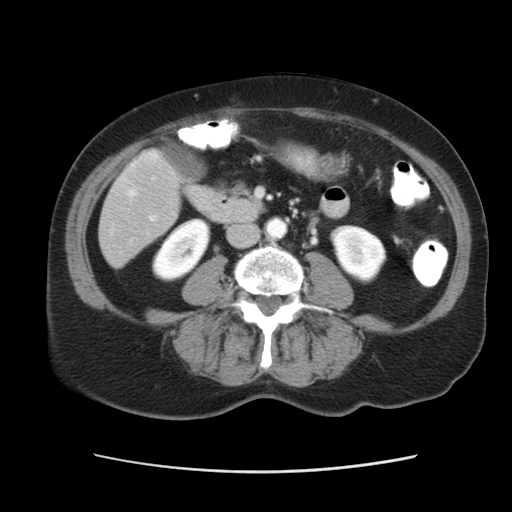

Image size 512x512; CT scan slice
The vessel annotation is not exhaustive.
<segmentation>
  <hepatic_vessel>[130,191,134,195], [150,216,154,220]</hepatic_vessel>
</segmentation>